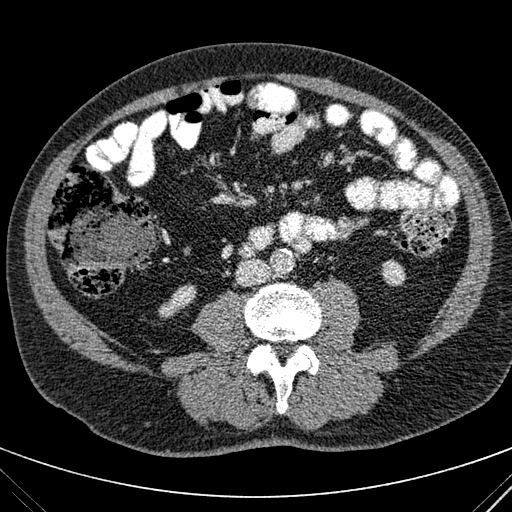 CT slice | Abdomen
Kidney: bounding box 382 260 404 285, 159 286 195 316.